Image size 240x240 | Slice 53/155
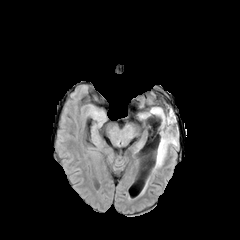
FLAIR magnetic resonance.
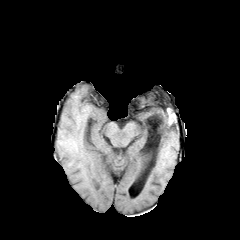
T1-weighted MR image.
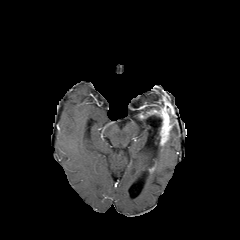
Post-contrast T1-weighted MR.
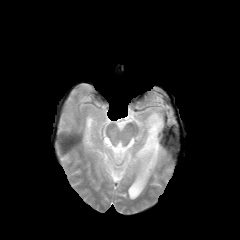
Same slice, T2-weighted MR.
Edema — (left=156, top=133, right=177, bottom=167), (left=154, top=114, right=161, bottom=129).
Enhancing tumor — (left=150, top=104, right=170, bottom=135).
Non-enhancing tumor core — (left=142, top=104, right=159, bottom=114), (left=160, top=125, right=173, bottom=145).